CT slice, Abdomen, 512x512 px, Slice index 455 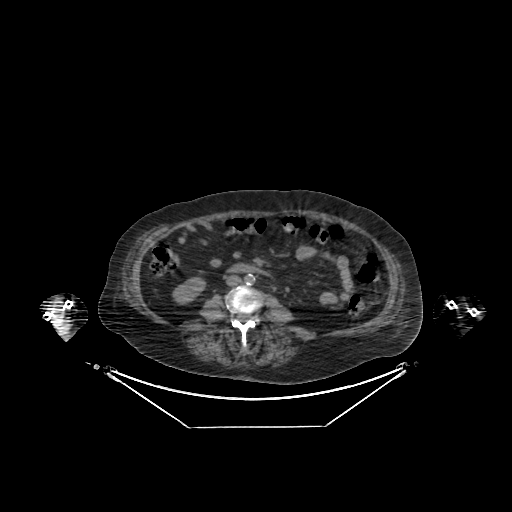 kidney: {"x1": 172, "y1": 277, "x2": 205, "y2": 304}